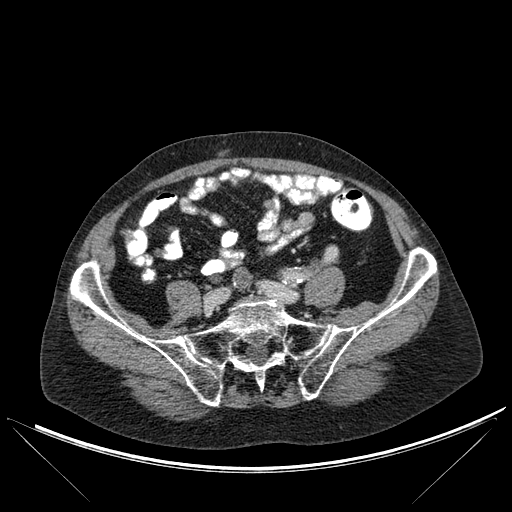
512x512 px; CT slice
<segmentation>
  <bone>[70,247,436,406]</bone>
</segmentation>